CT; Slice 424 of 687; Image size 512x512
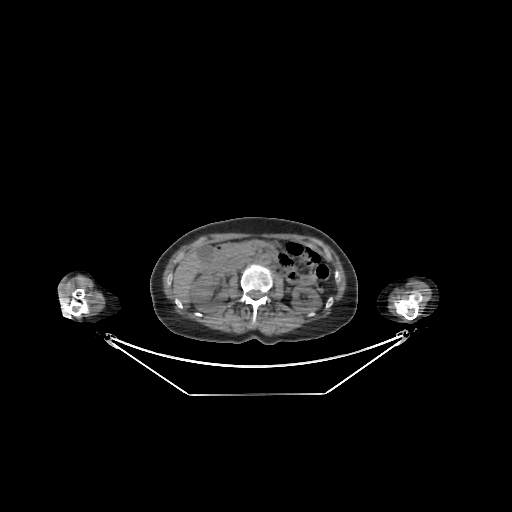 The liver appears at (173,252,213,302). 2 kidney regions appear at (189,272,230,311), (291,284,321,316).